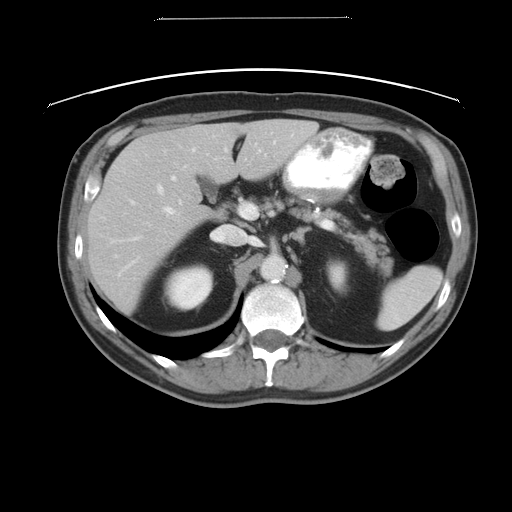 CT slice, Abdomen
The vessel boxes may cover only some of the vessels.
hepatic vessel: bbox(291, 133, 293, 136); bbox(130, 236, 140, 239); bbox(112, 239, 124, 241); bbox(131, 200, 134, 203); bbox(179, 200, 181, 202); bbox(118, 258, 137, 275); bbox(212, 226, 253, 243); bbox(184, 165, 185, 167); bbox(157, 184, 163, 192); bbox(265, 154, 266, 156); bbox(172, 176, 176, 179); bbox(115, 254, 117, 256); bbox(240, 204, 257, 219); bbox(164, 207, 175, 214)